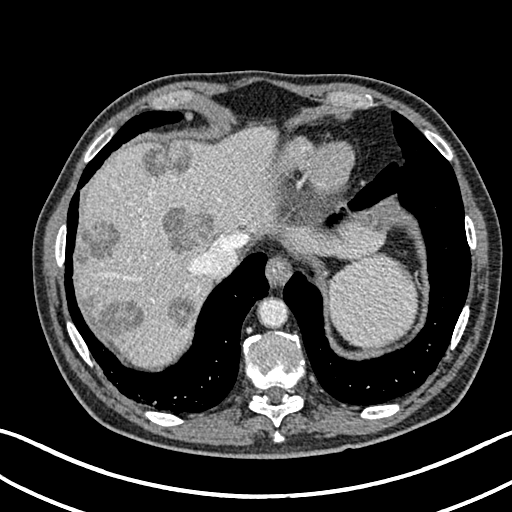 Computed tomography | Image size 512x512
- liver: box=[74, 125, 277, 367]; box=[284, 219, 383, 258]
- focal liver lesion: box=[96, 302, 142, 333]; box=[83, 221, 117, 258]; box=[166, 296, 194, 327]; box=[77, 250, 86, 261]; box=[143, 145, 191, 175]; box=[163, 207, 214, 252]